512x512 px, CT scan slice

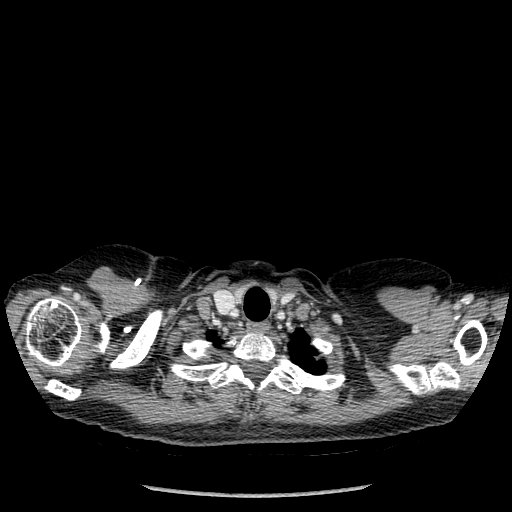
Bone: bounding box x1=451, y1=320, x2=487, y2=370; x1=171, y1=339, x2=254, y2=391; x1=25, y1=297, x2=88, y2=367; x1=227, y1=331, x2=275, y2=362; x1=312, y1=337, x2=332, y2=354; x1=257, y1=355, x2=344, y2=394; x1=110, y1=310, x2=162, y2=368; x1=45, y1=379, x2=80, y2=400; x1=388, y1=362, x2=461, y2=394; x1=91, y1=323, x2=109, y2=353.
Lung: bounding box x1=244, y1=287, x2=269, y2=320; x1=289, y1=329, x2=326, y2=374; x1=207, y1=331, x2=221, y2=345.